Slice index 64. Brain.
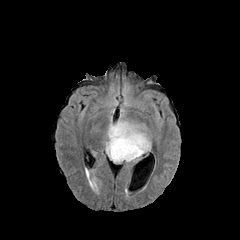
FLAIR MR image.
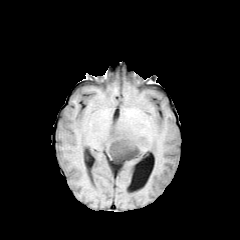
Same slice, T1-weighted MR.
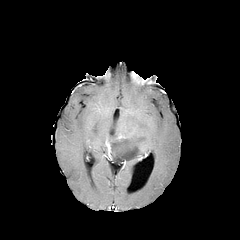
Post-contrast T1-weighted MR of the same slice.
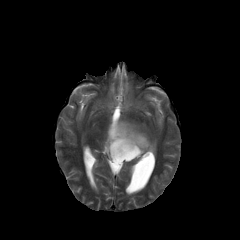
T2-weighted MR of the same slice.
Edema at box=[107, 94, 120, 113]; box=[103, 84, 154, 164].
Non-enhancing tumor core at box=[110, 136, 141, 162].